Brain.
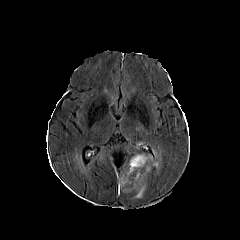
FLAIR MRI.
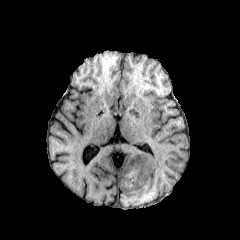
T1-weighted MR image.
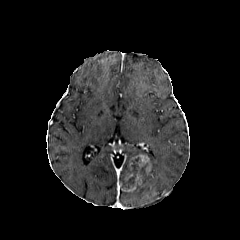
Post-contrast T1-weighted magnetic resonance of the same slice.
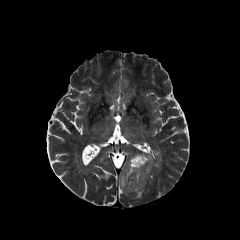
Same slice, T2-weighted MRI.
2 enhancing tumor regions appear at 121,153,152,180; 120,173,144,192. The non-enhancing tumor core is at 121,158,155,187. 2 edema regions are bounded by 148,148,162,172; 134,184,147,198.